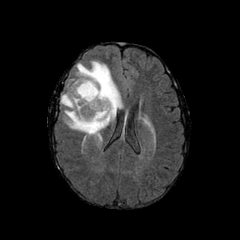
FLAIR MRI.
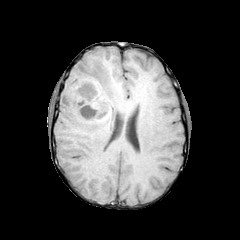
T1-weighted MR of the same slice.
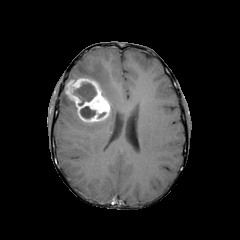
Post-contrast T1-weighted MR.
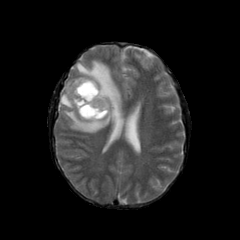
Same slice, T2-weighted MR image.
Head
The edema appears at [x1=61, y1=60, x2=122, y2=134]. The enhancing tumor appears at [x1=64, y1=77, x2=110, y2=122]. 2 non-enhancing tumor core regions appear at [x1=73, y1=82, x2=96, y2=105], [x1=80, y1=106, x2=95, y2=118].